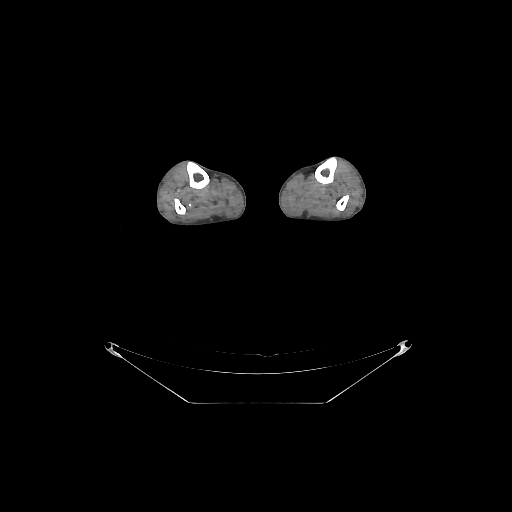

Computed tomography; 512x512
4 bone regions are located at (315,157,336,184), (336,195,348,210), (187,162,209,188), (174,198,185,214).